320x320 px. Cardiac. Slice 78/110. Magnetic resonance.
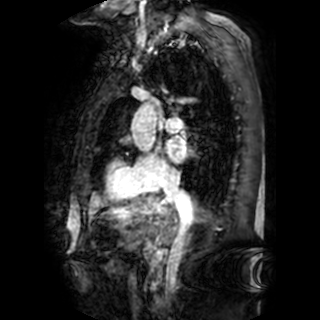 The left atrium lies within x1=166 y1=136 x2=186 y2=162.